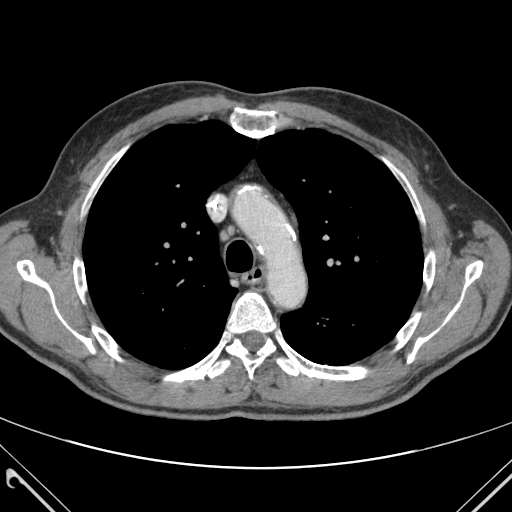 Thorax; CT scan slice

Bone = (x1=276, y1=331, x2=366, y2=380), (x1=226, y1=339, x2=275, y2=378), (x1=164, y1=293, x2=275, y2=381), (x1=407, y1=261, x2=482, y2=362), (x1=383, y1=158, x2=424, y2=221), (x1=92, y1=326, x2=120, y2=360), (x1=231, y1=108, x2=282, y2=137), (x1=423, y1=252, x2=435, y2=289), (x1=73, y1=259, x2=86, y2=302), (x1=83, y1=147, x2=126, y2=208), (x1=396, y1=313, x2=420, y2=349), (x1=17, y1=260, x2=94, y2=353).
Lung = (x1=83, y1=120, x2=423, y2=368).